CT 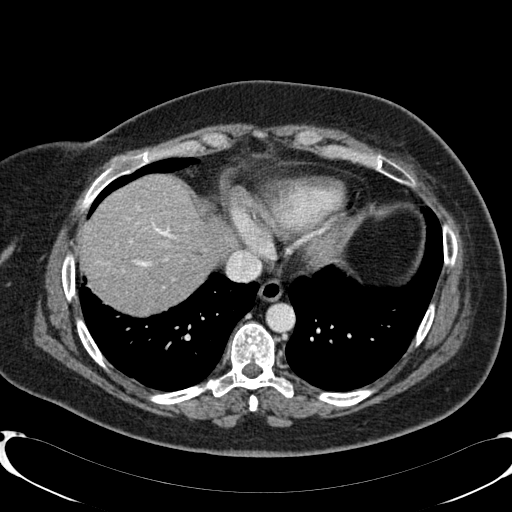 Liver — <box>79,175,238,311</box>.